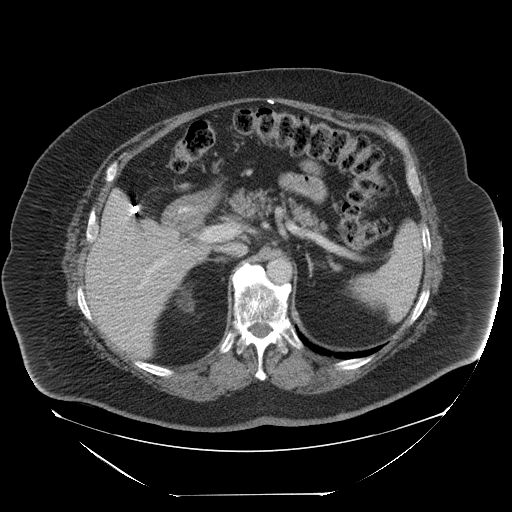 CT image
<segmentation>
  <spleen>(x1=347, y1=222, x2=422, y2=320)</spleen>
</segmentation>